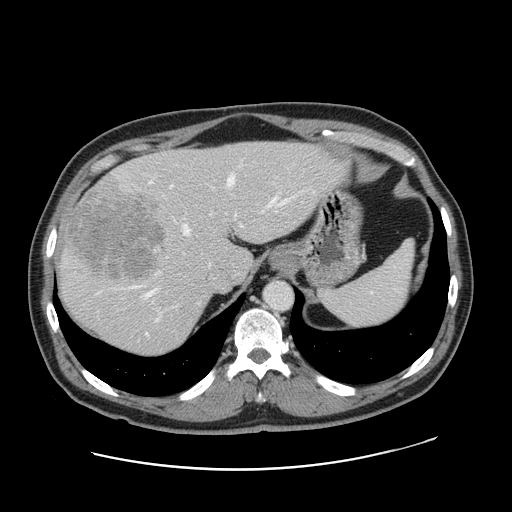
CT image. Liver.
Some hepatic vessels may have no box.
13 hepatic vessel regions are located at 152 300 153 302, 154 310 161 321, 210 211 212 214, 228 174 234 186, 170 185 172 186, 240 162 242 165, 312 190 314 192, 148 179 152 182, 146 332 147 335, 239 223 244 226, 234 213 237 220, 183 225 190 233, 262 197 292 211. The liver tumor is bounded by 66 181 164 279.